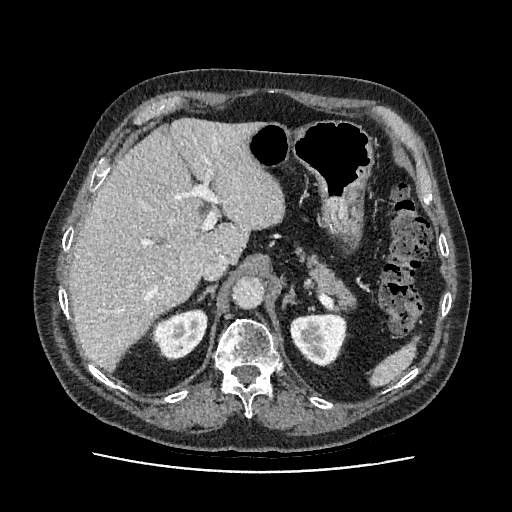

Liver, CT

<segmentation>
  <kidney>left=291, top=315, right=344, bottom=364; left=155, top=311, right=206, bottom=357</kidney>
  <liver>left=69, top=119, right=283, bottom=371</liver>
</segmentation>